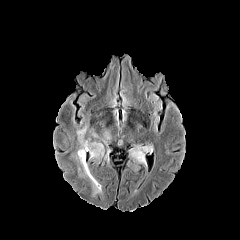
FLAIR MRI.
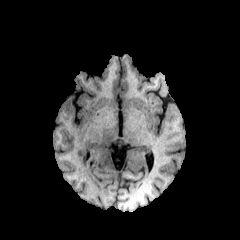
Same slice, T1-weighted MR image.
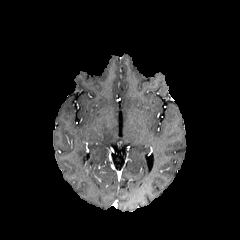
Post-contrast T1-weighted MRI.
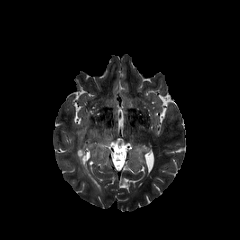
T2-weighted MR image.
240x240 px | Brain
4 edema regions appear at x1=131, y1=144, x2=152, y2=163; x1=90, y1=149, x2=99, y2=157; x1=77, y1=126, x2=88, y2=169; x1=88, y1=171, x2=101, y2=191.